Abdomen, CT 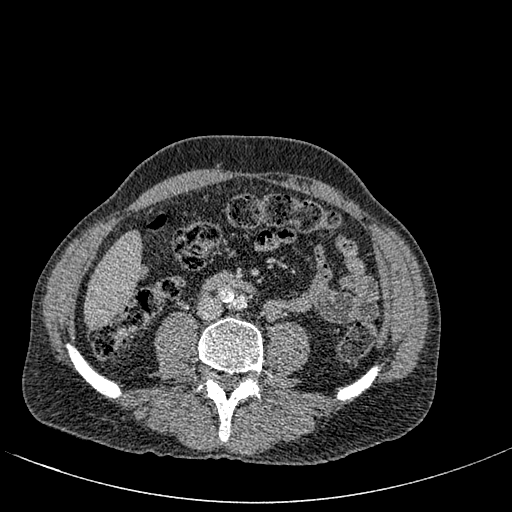
liver: (85,232,139,324)